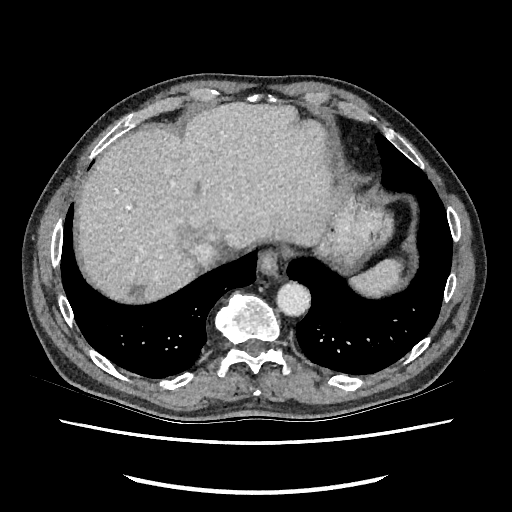

CT. Abdomen.

The liver appears at (x1=78, y1=103, x2=329, y2=300). 4 hepatic lesion regions are bounded by (x1=194, y1=183, x2=200, y2=196), (x1=129, y1=285, x2=144, y2=300), (x1=175, y1=224, x2=205, y2=254), (x1=269, y1=212, x2=281, y2=227).